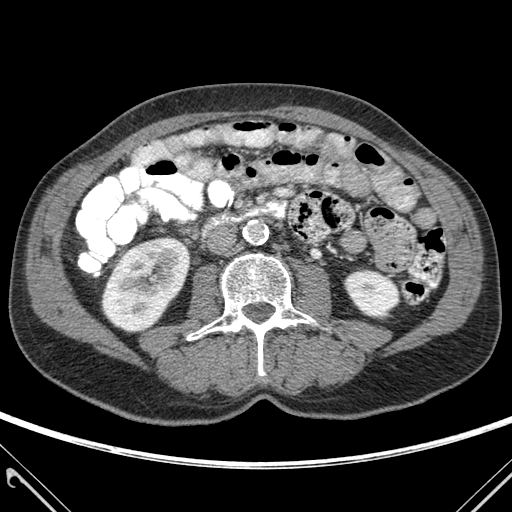
512x512 px; CT image; Abdomen
bone: <box>187,254,314,375</box> | kidney: <box>103,239,186,330</box>, <box>346,272,397,315</box>